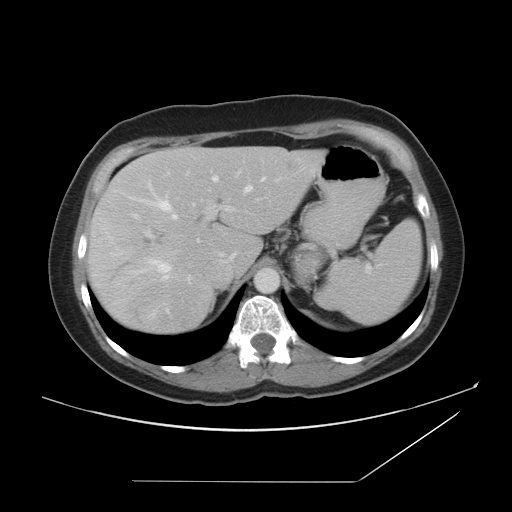
CT
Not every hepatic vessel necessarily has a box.
Hepatic vessel — x1=146, y1=231, x2=153, y2=237; x1=276, y1=179, x2=278, y2=181; x1=132, y1=213, x2=138, y2=218; x1=150, y1=260, x2=170, y2=279; x1=187, y1=275, x2=191, y2=282; x1=198, y1=240, x2=199, y2=241; x1=219, y1=205, x2=233, y2=211; x1=172, y1=214, x2=176, y2=218; x1=128, y1=182, x2=170, y2=210; x1=261, y1=177, x2=265, y2=180; x1=212, y1=176, x2=217, y2=181; x1=235, y1=171, x2=240, y2=176; x1=244, y1=186, x2=251, y2=192.